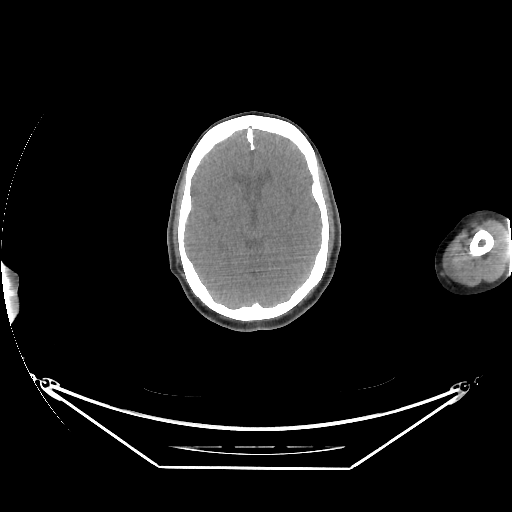
Brain. CT. 512x512. Brain — (184, 129, 322, 309).